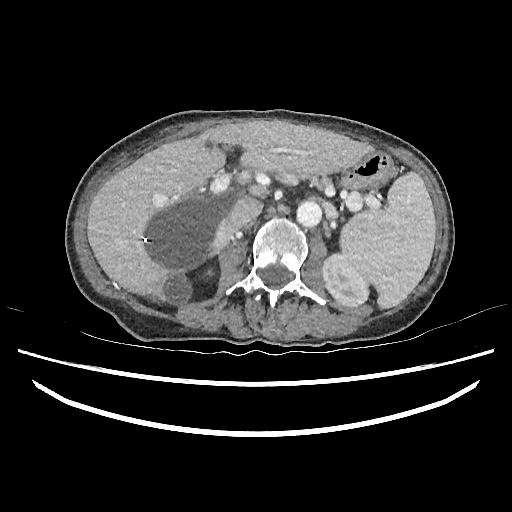
512x512 px. Computed tomography. kidney: 323:254:368:306 | liver lesion: 145:193:230:271, 166:273:190:303 | liver: 88:122:372:302